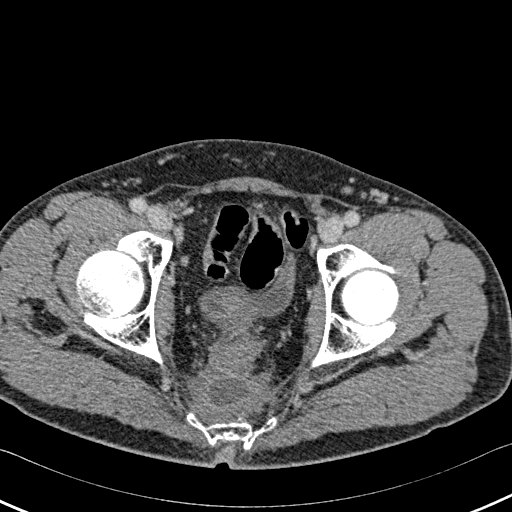

CT slice; Lower abdomen; 512x512
<segmentation>
  <urinary_bladder><box>201,255,295,325</box></urinary_bladder>
  <bone><box>313,244,401,366</box>, <box>77,231,172,363</box>, <box>187,413,276,448</box></bone>
</segmentation>